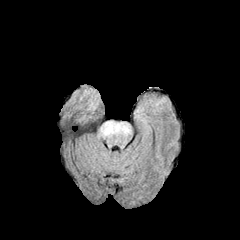
FLAIR MRI.
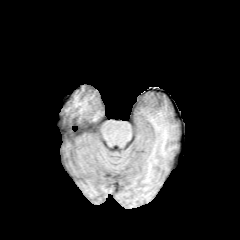
T1-weighted MR of the same slice.
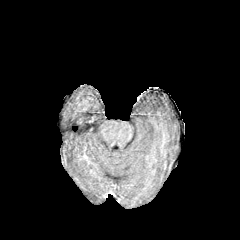
Post-contrast T1-weighted MR image.
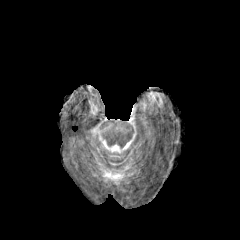
T2-weighted MR image.
240x240 px; Head
{
  "edema": [
    "box(148, 98, 162, 106)"
  ]
}